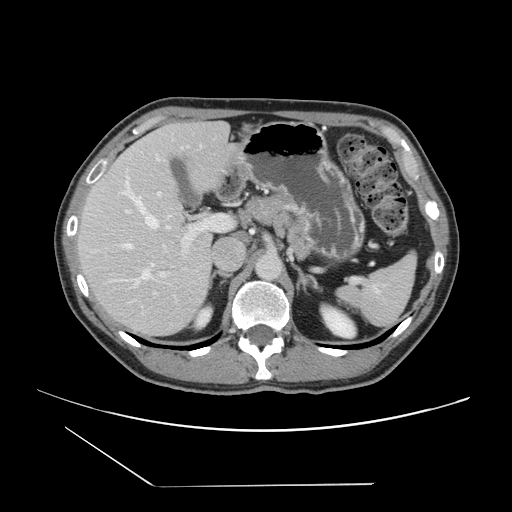 CT scan slice; Liver
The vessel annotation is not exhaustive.
The most prominent 15 hepatic vessel regions (of 17) are located at (156,155,163,160), (163,244,164,247), (200,144,201,146), (186,145,188,147), (108,279,113,282), (169,284,171,285), (128,287,131,288), (119,274,124,279), (181,240,184,243), (130,300,135,302), (144,212,151,216), (130,279,137,284), (156,223,158,228), (153,277,155,279), (180,147,184,149).